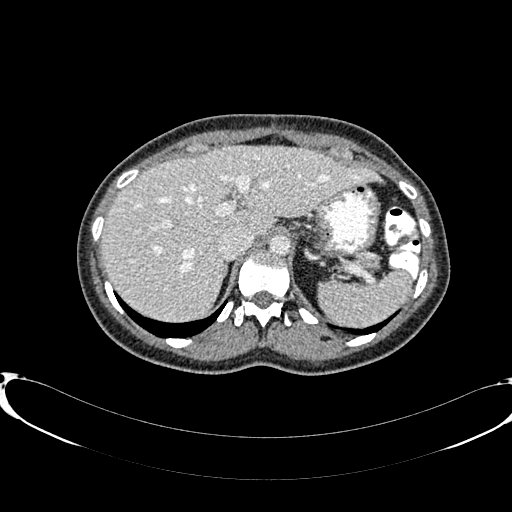 512x512, Liver, CT image

Annotated regions:
* liver: (102,146,381,319)